Slice 528/816, CT scan slice, Abdomen 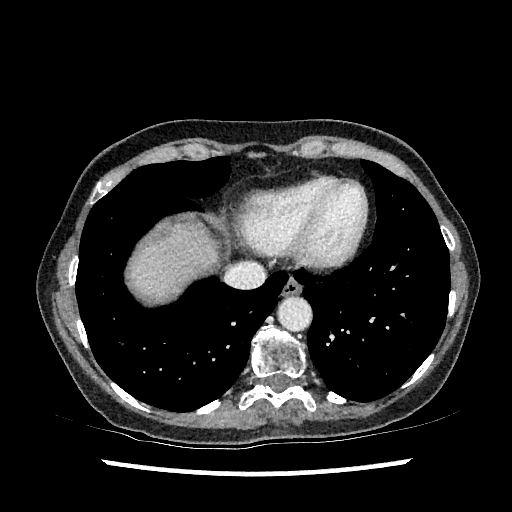 The liver is at 129,225,221,300.